Slice 108 of 143, Computed tomography, Abdomen

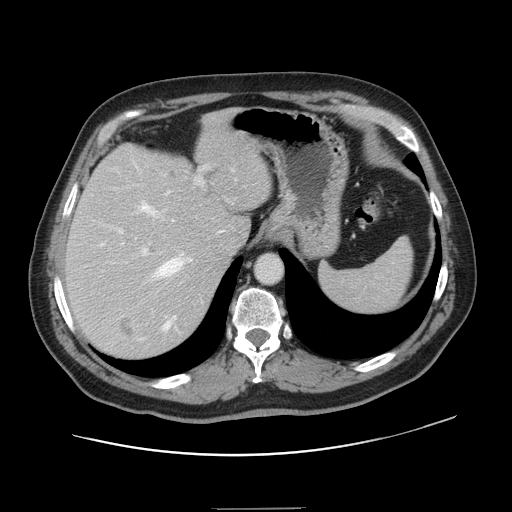
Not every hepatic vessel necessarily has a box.
Findings:
- hepatic vessel: (204, 165, 207, 168), (152, 253, 190, 278), (101, 243, 103, 245), (232, 169, 233, 170), (166, 316, 167, 318), (173, 316, 175, 319), (141, 202, 155, 214), (143, 248, 148, 255), (171, 220, 173, 221), (118, 229, 122, 232), (163, 319, 170, 328)
- liver tumor: (168, 169, 179, 181), (119, 319, 134, 338)